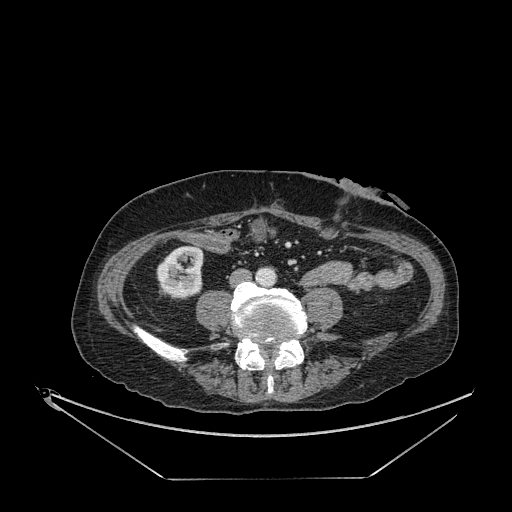

Computed tomography

Kidney = x1=157 y1=246 x2=202 y2=297.